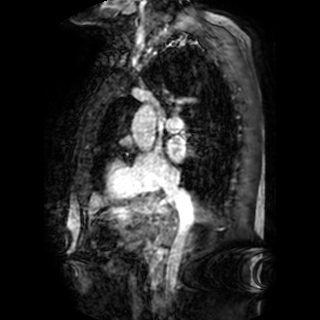
MRI slice
The left atrium appears at l=167, t=136, r=185, b=161.